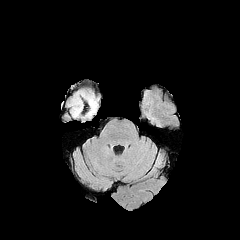
FLAIR MR image.
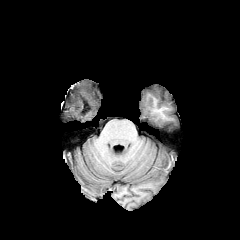
T1-weighted MR.
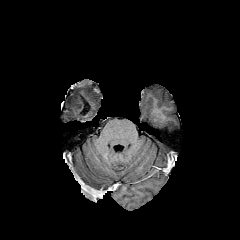
Same slice, post-contrast T1-weighted MR.
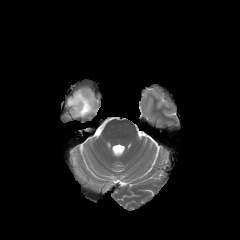
Same slice, T2-weighted MR image.
Head | 240x240 px
Annotated regions:
• edema: (67, 90, 98, 118)
• non-enhancing tumor core: (75, 94, 85, 107)